Slice 111 of 154 | Liver | Computed tomography 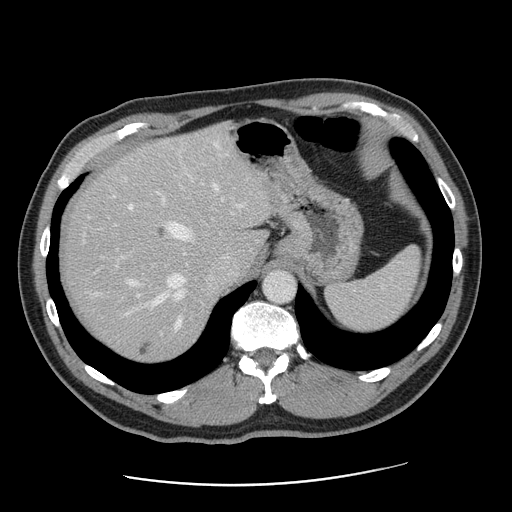

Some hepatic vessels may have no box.
14 hepatic vessel regions are located at x1=127, y1=279, x2=135, y2=283; x1=168, y1=274, x2=183, y2=289; x1=163, y1=196, x2=164, y2=200; x1=176, y1=320, x2=180, y2=328; x1=174, y1=290, x2=183, y2=299; x1=236, y1=204, x2=240, y2=206; x1=147, y1=296, x2=163, y2=307; x1=138, y1=294, x2=139, y2=295; x1=202, y1=244, x2=217, y2=250; x1=214, y1=183, x2=217, y2=188; x1=130, y1=205, x2=133, y2=207; x1=168, y1=222, x2=189, y2=238; x1=222, y1=197, x2=224, y2=199; x1=203, y1=244, x2=247, y2=283. 2 liver tumor regions appear at x1=154, y1=226, x2=168, y2=239; x1=135, y1=338, x2=156, y2=358.